CT scan slice. Field of view 383x383 mm. 512x512.

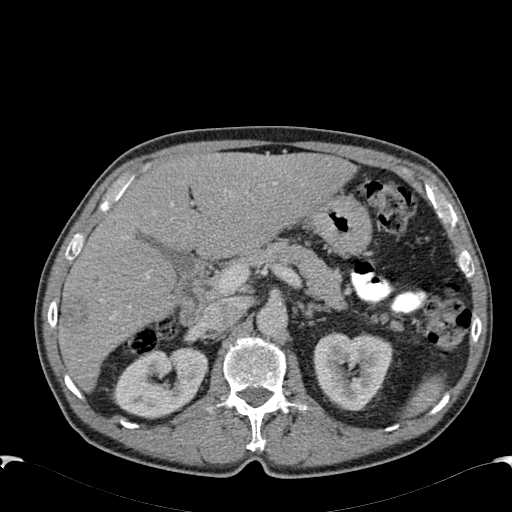

Kidney at region(115, 349, 207, 417); region(314, 334, 391, 409).
Liver lesion at region(63, 299, 88, 326).
Liver at region(59, 152, 355, 390).